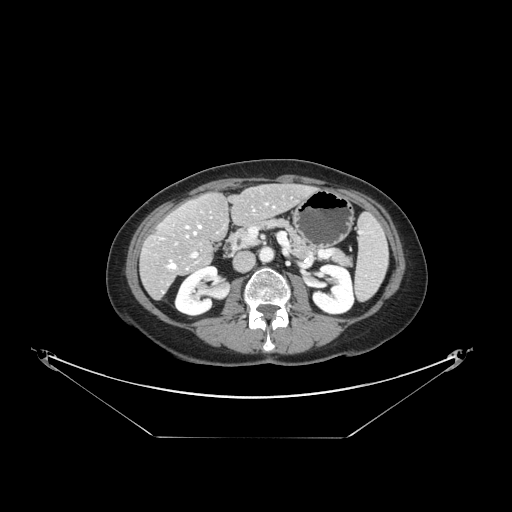
Image size 512x512; CT slice
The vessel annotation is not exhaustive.
{
  "hepatic_vessel": [
    "rect(192, 253, 196, 256)"
  ]
}